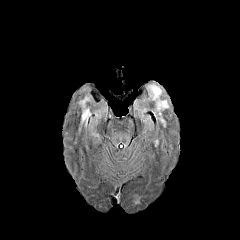
FLAIR magnetic resonance.
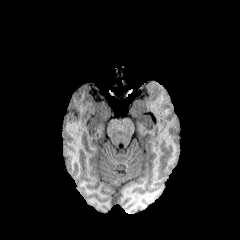
Same slice, T1-weighted magnetic resonance.
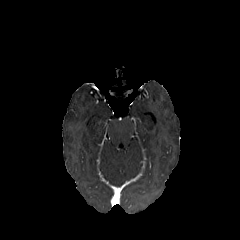
Post-contrast T1-weighted MR image.
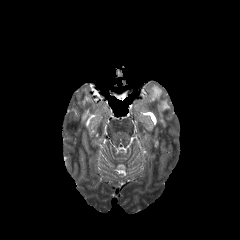
T2-weighted MR of the same slice.
240x240 px. Head.
2 edema regions are bounded by l=79, t=98, r=101, b=124; l=148, t=84, r=168, b=115.